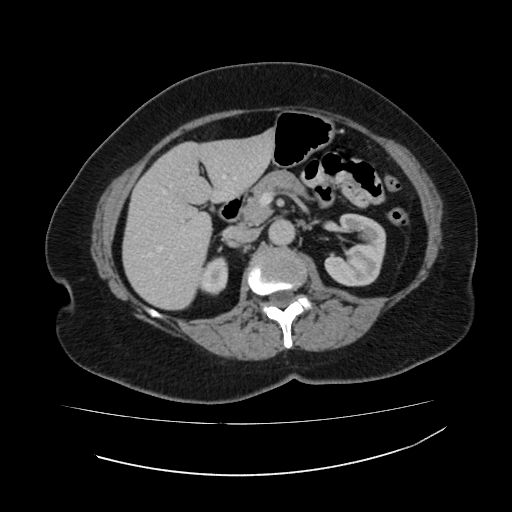

CT scan slice
2 kidney regions are located at x1=324 y1=214 x2=385 y2=285, x1=200 y1=257 x2=227 y2=293. The liver lesion is bounded by x1=162 y1=272 x2=171 y2=281. The liver is at x1=123 y1=134 x2=273 y2=309.